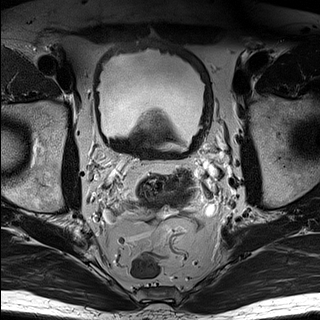
T2-weighted MR.
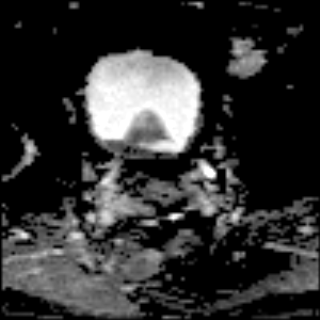
ADC MR image.
{
  "prostate_transition_zone": [
    "[141,109,168,138]"
  ]
}